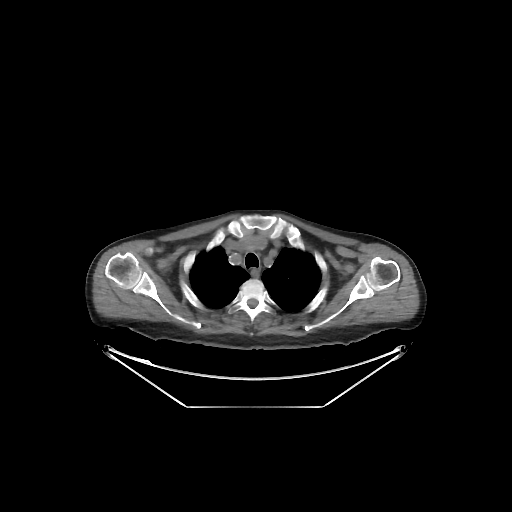 CT scan slice. Thorax.

Annotated regions:
- bone: bbox(237, 279, 273, 320); bbox(340, 257, 399, 311); bbox(182, 283, 196, 303); bbox(105, 252, 164, 307); bbox(309, 288, 326, 306); bbox(211, 215, 299, 246)
- lung: bbox(189, 245, 249, 309); bbox(245, 253, 258, 268); bbox(261, 247, 321, 312)